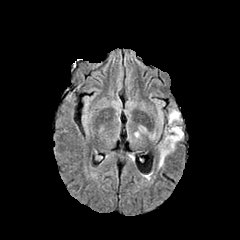
FLAIR MR image.
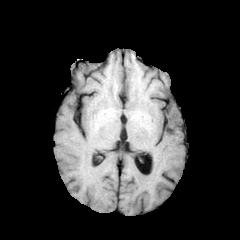
T1-weighted MR image.
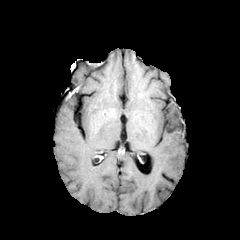
Same slice, post-contrast T1-weighted MRI.
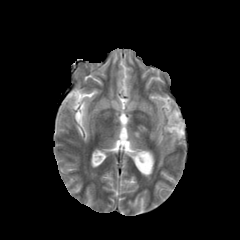
Same slice, T2-weighted MR image.
Head.
The edema is at left=158, top=108, right=183, bottom=167.